Brain, Slice 36/155
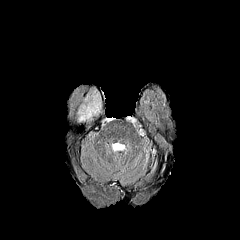
FLAIR MR image.
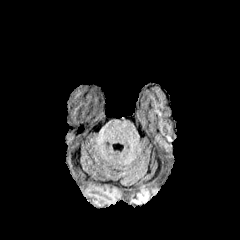
T1-weighted MR of the same slice.
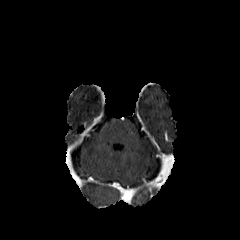
Same slice, post-contrast T1-weighted magnetic resonance.
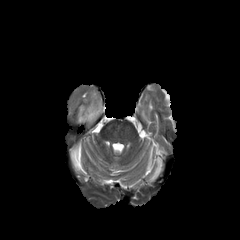
T2-weighted MRI.
The edema appears at (79,106,94,121).